Field of view 384 mm wide, 5.00 mm slice spacing | CT slice 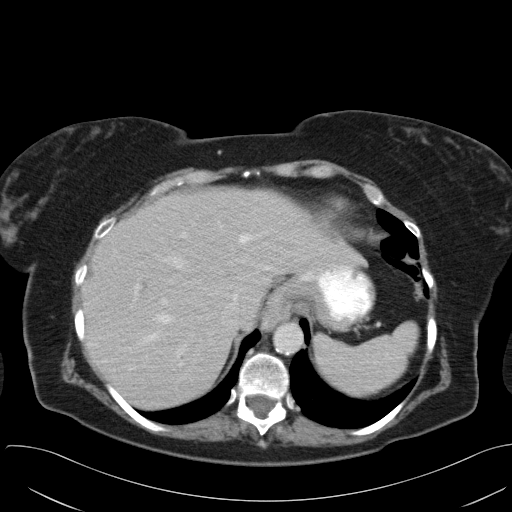

Spleen: left=315, top=322, right=418, bottom=397.